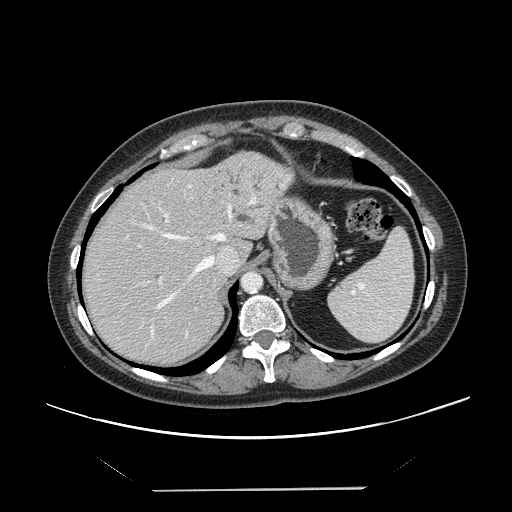
CT image
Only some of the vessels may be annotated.
Findings:
- hepatic vessel: 159 206 168 222, 158 276 163 284, 141 318 144 318, 223 194 242 226, 244 181 260 204, 264 179 271 188, 155 293 175 309, 143 223 158 231, 204 232 225 241, 178 289 180 290, 163 232 191 240, 138 245 140 246, 151 329 152 333, 94 274 99 279, 190 245 238 278